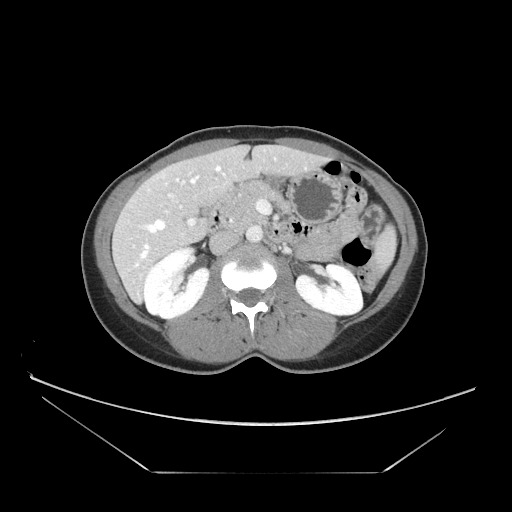

Abdomen | CT image
<segmentation>
  <pancreas>[x1=219, y1=180, x2=290, y2=231]</pancreas>
</segmentation>